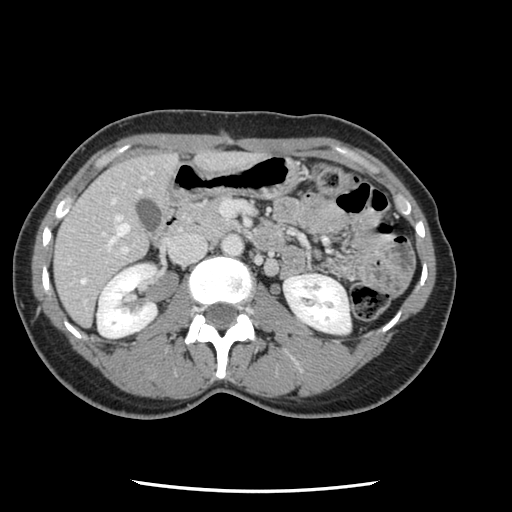 CT scan slice, Abdomen

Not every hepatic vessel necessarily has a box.
<segmentation>
  <hepatic_vessel>(x1=112, y1=199, x2=114, y2=201), (x1=81, y1=279, x2=84, y2=282), (x1=121, y1=247, x2=126, y2=251), (x1=109, y1=215, x2=128, y2=247)</hepatic_vessel>
</segmentation>